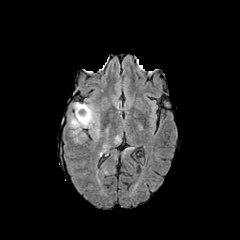
FLAIR MR.
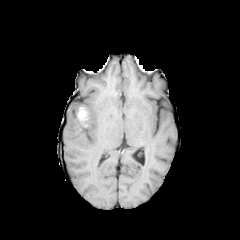
Same slice, T1-weighted magnetic resonance.
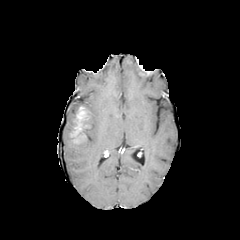
Post-contrast T1-weighted MR image.
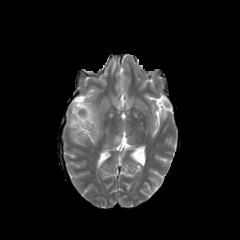
Same slice, T2-weighted MRI.
240x240 px, Head
{"enhancing_tumor": ["<box>71,111,85,136</box>"], "non-enhancing_tumor_core": ["<box>70,106,91,143</box>"], "edema": ["<box>73,102,94,127</box>"]}